Computed tomography; Field of view 493x493 mm 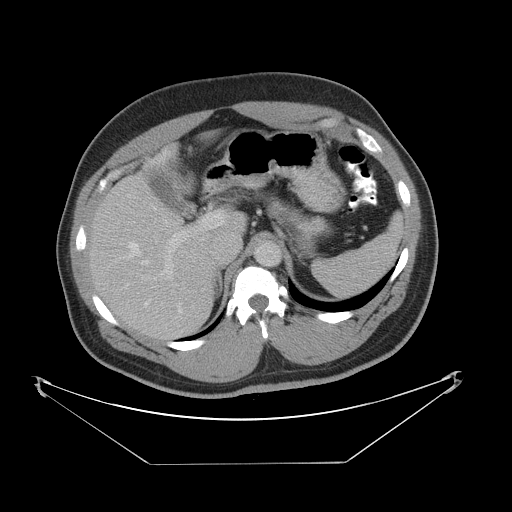
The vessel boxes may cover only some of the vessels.
{
  "hepatic_vessel": [
    "x1=132, y1=246, x2=136, y2=250",
    "x1=186, y1=230, x2=192, y2=241",
    "x1=209, y1=219, x2=214, y2=224",
    "x1=160, y1=238, x2=182, y2=278",
    "x1=206, y1=213, x2=223, y2=220",
    "x1=179, y1=246, x2=184, y2=255",
    "x1=194, y1=235, x2=206, y2=240",
    "x1=210, y1=233, x2=235, y2=258"
  ]
}